CT scan slice | Abdomen
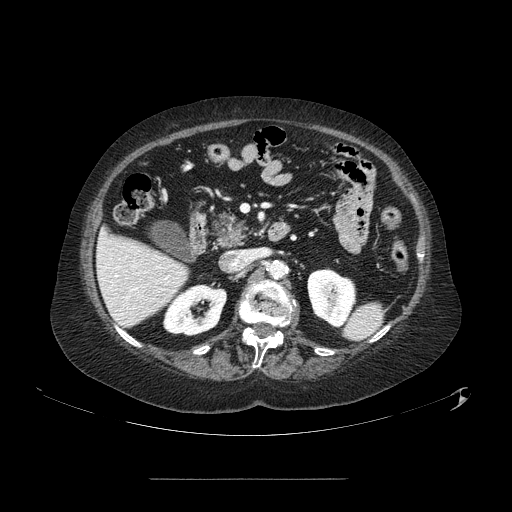 {"pancreas": ["rect(213, 212, 246, 244)"], "pancreatic_tumor": ["rect(218, 213, 232, 226)"]}